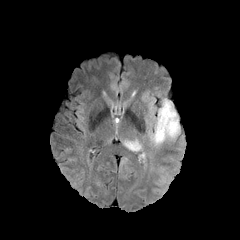
FLAIR MRI.
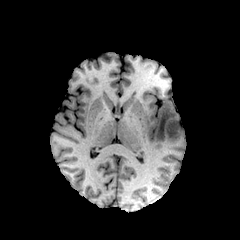
Same slice, T1-weighted MRI.
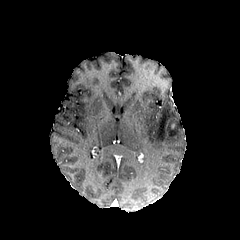
Post-contrast T1-weighted MR.
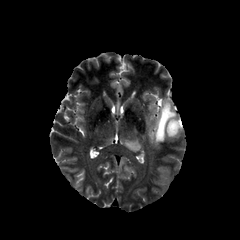
T2-weighted MR of the same slice.
240x240; Brain
2 edema regions are bounded by region(121, 138, 142, 151); region(148, 101, 180, 144).